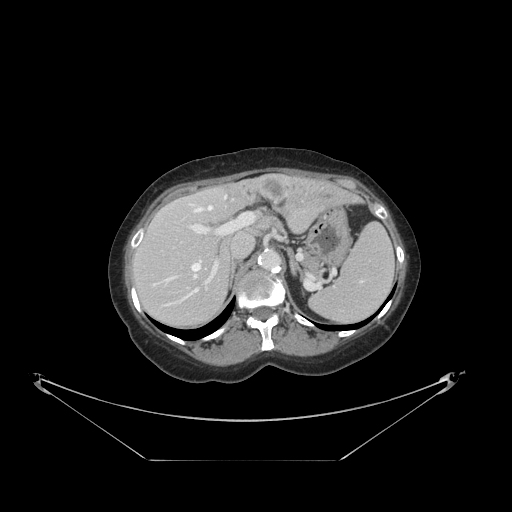 CT. Image size 512x512. Abdomen.

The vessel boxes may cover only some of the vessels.
<segmentation>
  <hepatic_vessel>(x1=193, y1=207, x2=200, y2=211), (x1=189, y1=224, x2=209, y2=233), (x1=191, y1=260, x2=200, y2=277), (x1=190, y1=287, x2=198, y2=293), (x1=231, y1=244, x2=252, y2=255), (x1=224, y1=195, x2=226, y2=197), (x1=206, y1=205, x2=211, y2=210), (x1=215, y1=212, x2=254, y2=234), (x1=204, y1=261, x2=217, y2=284), (x1=180, y1=296, x2=187, y2=300), (x1=162, y1=278, x2=171, y2=282), (x1=153, y1=284, x2=156, y2=284)</hepatic_vessel>
  <liver_tumor>(x1=259, y1=175, x2=290, y2=200)</liver_tumor>
</segmentation>